Lung. CT image.
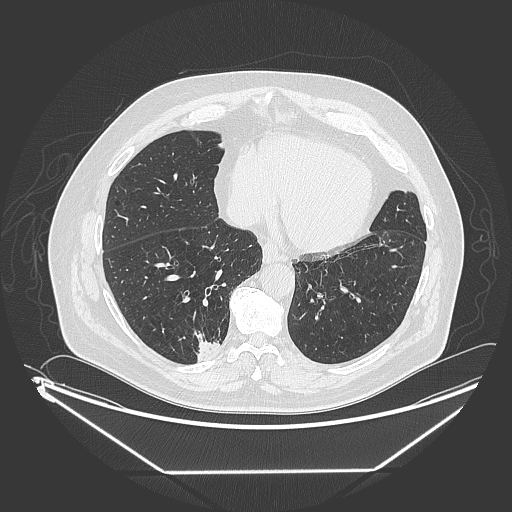 <segmentation>
  <lung_tumor>l=193, t=330, r=220, b=361</lung_tumor>
</segmentation>